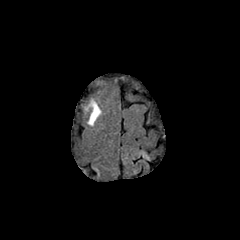
FLAIR MR.
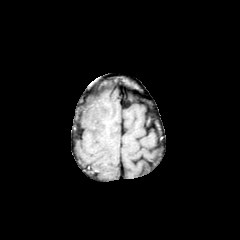
Same slice, T1-weighted MR.
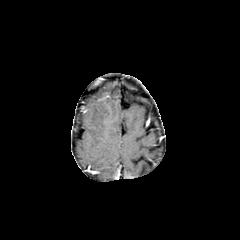
Post-contrast T1-weighted MRI of the same slice.
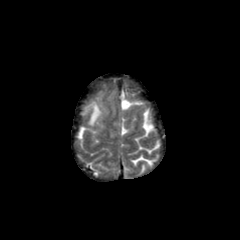
T2-weighted MR.
The edema lies within 87 101 101 125.